Computed tomography
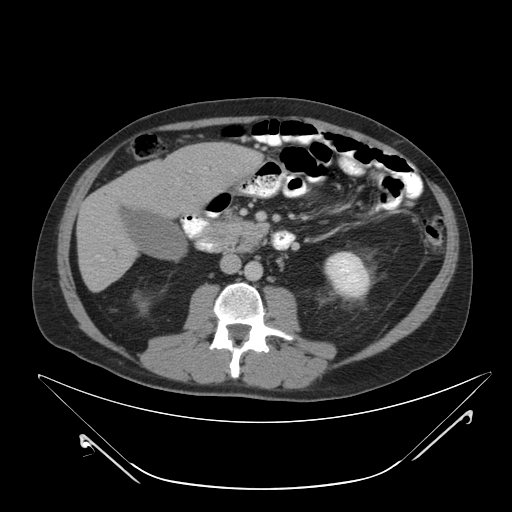
Pancreas: bounding box 206 211 269 253.